FLAIR MR.
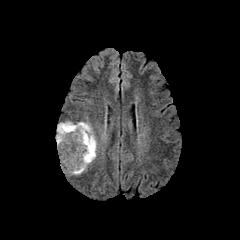
T1-weighted MR.
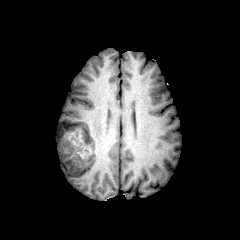
Post-contrast T1-weighted magnetic resonance.
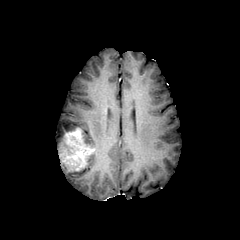
T2-weighted magnetic resonance.
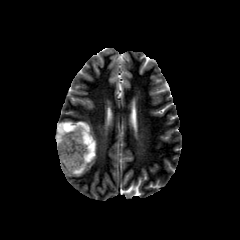
Brain
Findings:
• edema: (66, 120, 98, 175), (56, 130, 65, 150)
• non-enhancing tumor core: (58, 122, 73, 141), (74, 126, 93, 148)
• enhancing tumor: (60, 128, 94, 171)